Computed tomography; 512x512; Slice 51 of 99
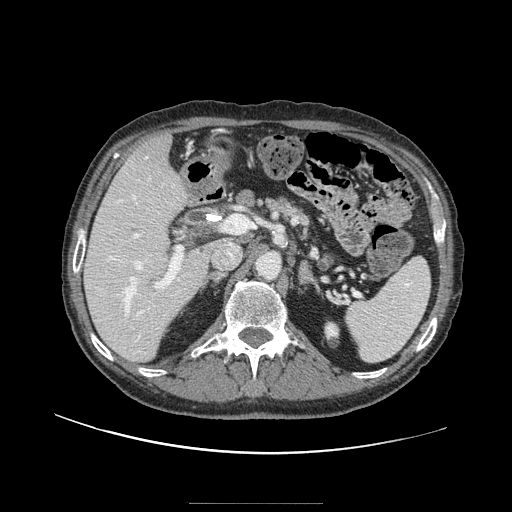
pancreas: box=[328, 254, 335, 261]; box=[266, 197, 310, 229]